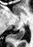

MRI
posterior_hippocampus:
  - [13,27,25,40]